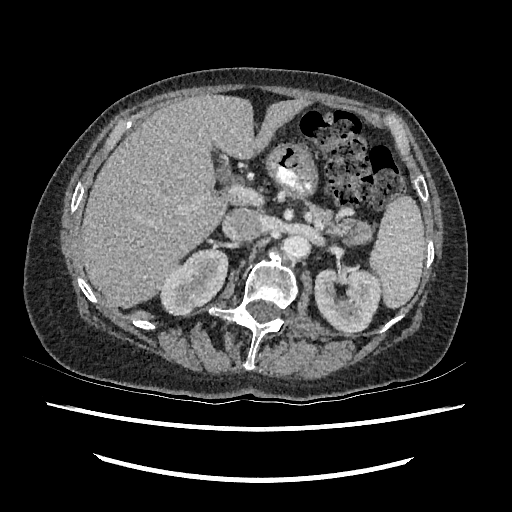

CT image

liver:
  - [82,95,309,306]
kidney:
  - [160,249,227,314]
  - [315,267,381,332]